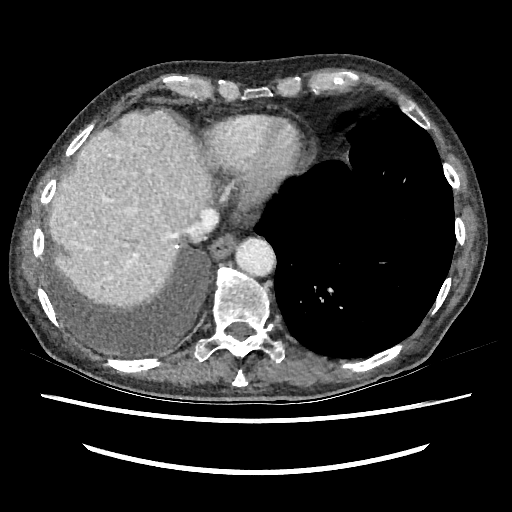 CT; 512x512 px

{"liver": ["x1=49 y1=112 x2=211 y2=306"]}